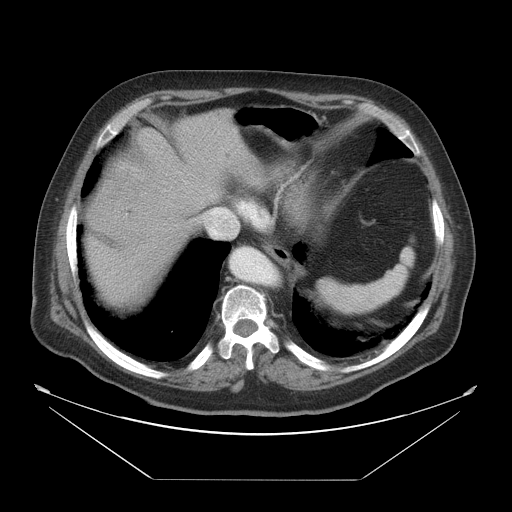 CT image; Image size 512x512; Abdomen
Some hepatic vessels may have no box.
liver tumor: left=101, top=169, right=144, bottom=202 | hepatic vessel: left=206, top=209, right=238, bottom=237